512x512. CT slice. Slice 97 of 574.

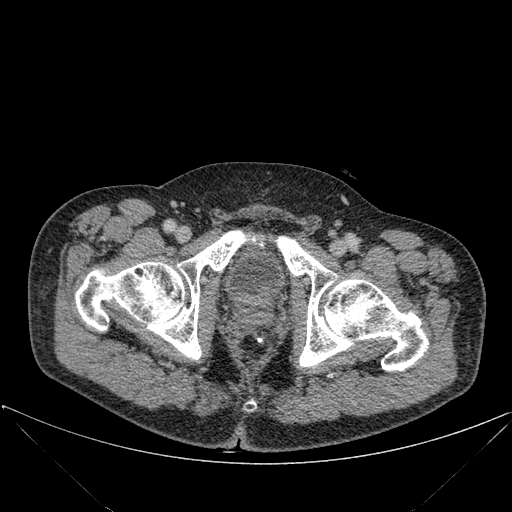
Bone: l=245, t=401, r=255, b=410; l=276, t=236, r=428, b=370; l=75, t=231, r=249, b=359.